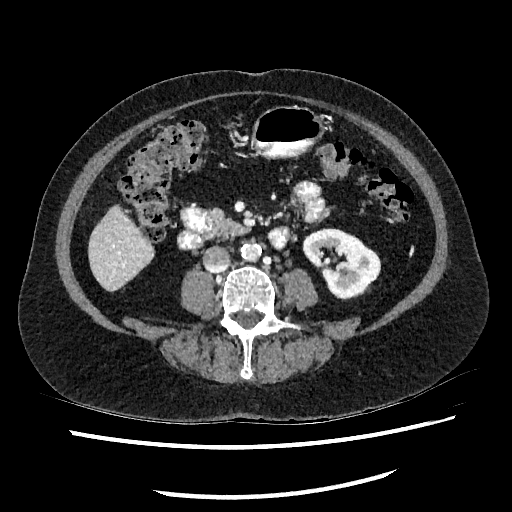
Liver | CT slice
Segmented structures:
• liver: x1=89 y1=207 x2=151 y2=291
• kidney: x1=304 y1=224 x2=379 y2=297